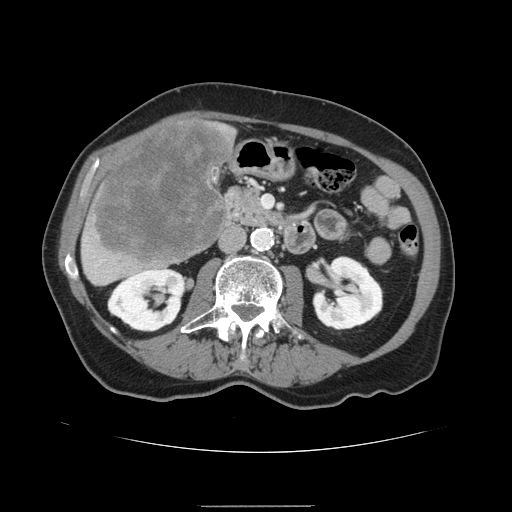
CT scan slice
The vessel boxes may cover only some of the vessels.
The liver tumor appears at 93 121 231 264.